FLAIR magnetic resonance.
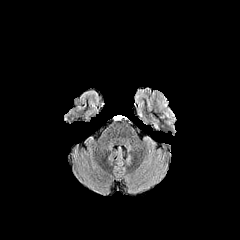
T1-weighted MR.
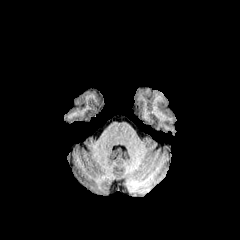
Post-contrast T1-weighted MR image.
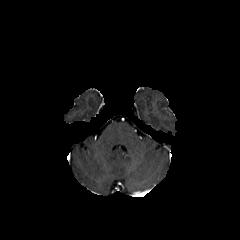
T2-weighted MR.
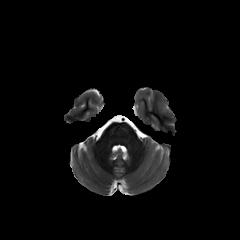
2 edema regions are located at 158:109:174:124, 157:92:168:107.